Brain
FLAIR MRI.
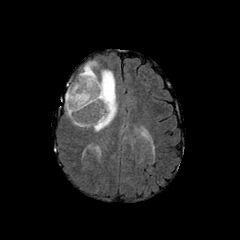
T1-weighted MR.
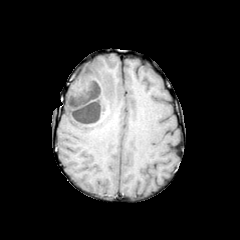
Post-contrast T1-weighted MRI.
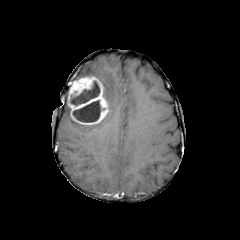
T2-weighted magnetic resonance.
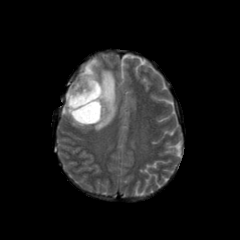
Segmented structures:
• enhancing tumor: [67,76,108,125]
• non-enhancing tumor core: [72,100,100,122], [70,81,100,106]
• edema: [65,61,117,131]